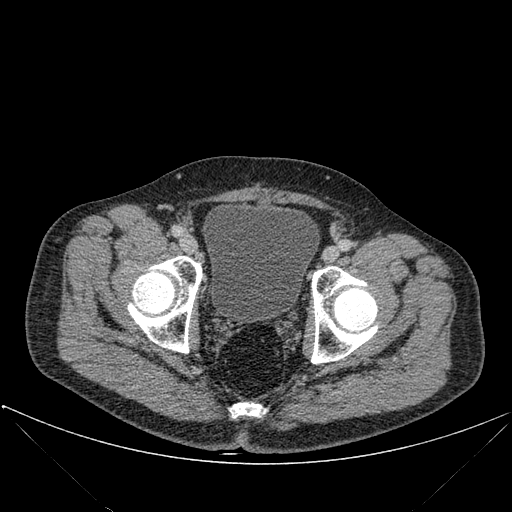

Pelvis, 512x512 px, CT image
Annotated regions:
- urinary bladder: <bbox>202, 202, 318, 323</bbox>
- bone: <bbox>229, 403, 263, 417</bbox>, <bbox>311, 266, 377, 363</bbox>, <bbox>128, 256, 202, 353</bbox>